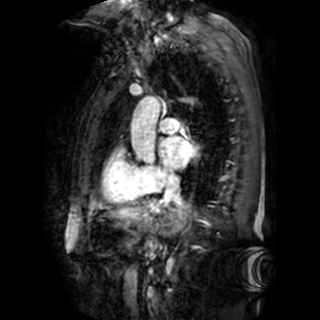
Cardiac, MR image

Annotated regions:
- left atrium: region(159, 137, 197, 168)